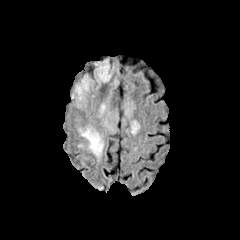
FLAIR MRI.
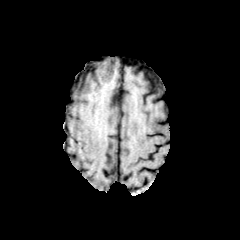
T1-weighted magnetic resonance.
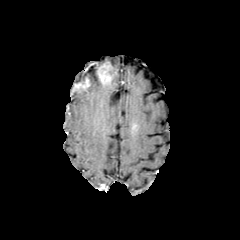
Post-contrast T1-weighted MRI of the same slice.
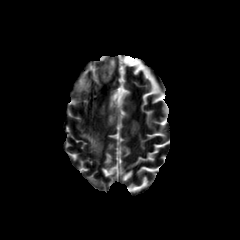
T2-weighted magnetic resonance of the same slice.
The edema is bounded by (79, 129, 103, 156). The enhancing tumor is bounded by (76, 78, 89, 89).